FLAIR magnetic resonance.
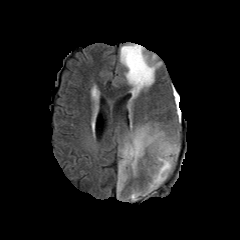
T1-weighted magnetic resonance.
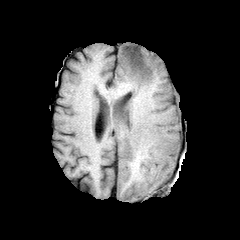
Post-contrast T1-weighted MR.
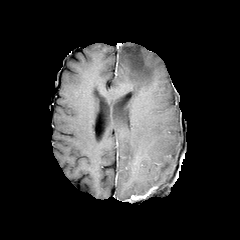
T2-weighted MRI.
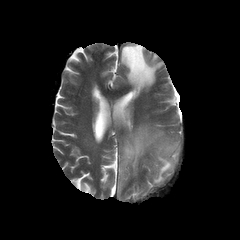
Brain.
The non-enhancing tumor core appears at x1=126, y1=46, x2=150, y2=76. 3 edema regions are bounded by x1=120, y1=43, x2=161, y2=97; x1=118, y1=129, x2=164, y2=190; x1=148, y1=140, x2=179, y2=189.